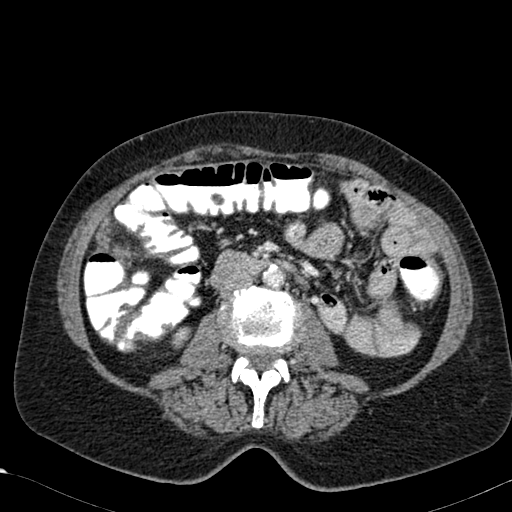 Abdomen. CT slice. 512x512. 2 kidney regions appear at (173, 327, 189, 345), (165, 319, 178, 328).